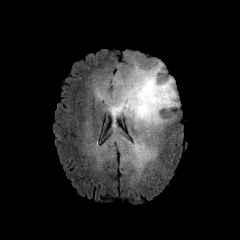
FLAIR MRI.
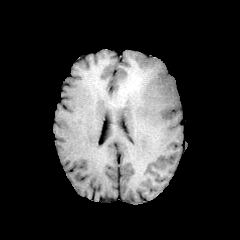
T1-weighted MR.
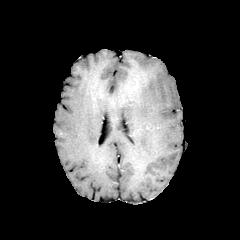
Post-contrast T1-weighted MR image.
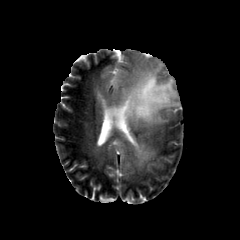
T2-weighted MR.
non-enhancing_tumor_core:
  - <bbox>110, 67, 151, 107</bbox>
edema:
  - <bbox>130, 140, 154, 167</bbox>
  - <bbox>97, 62, 179, 134</bbox>